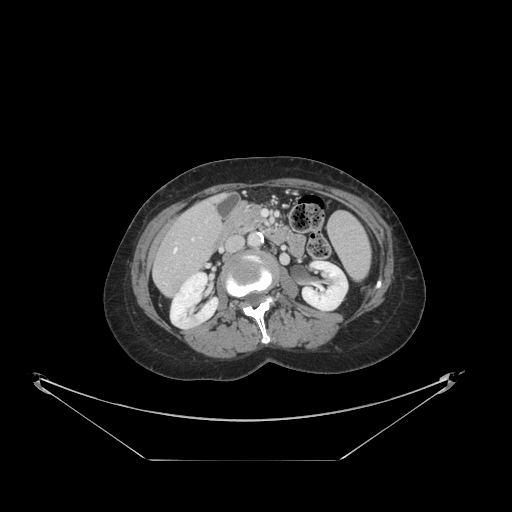 Liver. CT scan slice. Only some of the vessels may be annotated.
Annotated regions:
• hepatic vessel: box=[192, 238, 193, 239]; box=[173, 248, 176, 252]